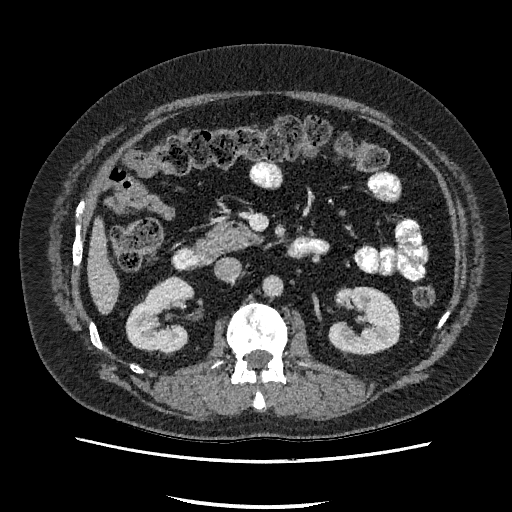
CT scan slice
Liver = box=[88, 221, 118, 312].
Kidney = box=[329, 287, 398, 353]; box=[127, 278, 191, 351].